Slice 118/155 | 240x240 px
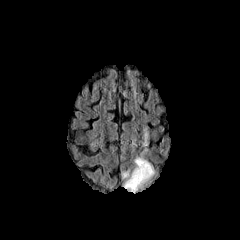
FLAIR MRI.
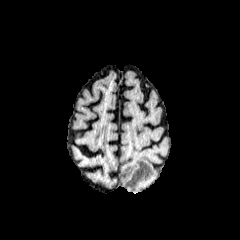
T1-weighted MR image.
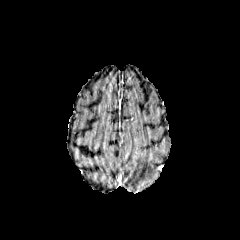
Post-contrast T1-weighted MR.
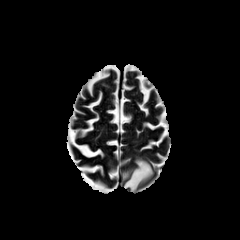
T2-weighted MRI.
The edema is bounded by 120:156:155:193.